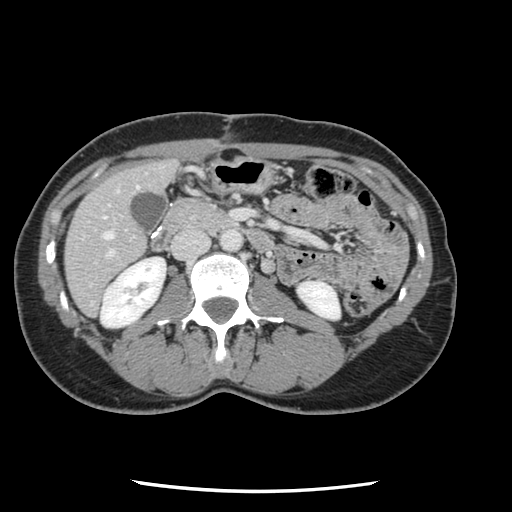
CT.
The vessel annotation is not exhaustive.
Annotated regions:
• hepatic vessel: bbox=[106, 250, 113, 255]; bbox=[103, 231, 112, 238]; bbox=[136, 186, 138, 187]